Image width 240 mm.
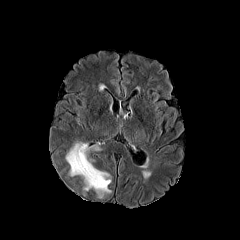
FLAIR MRI.
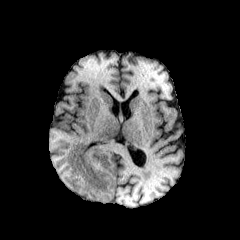
T1-weighted MR image.
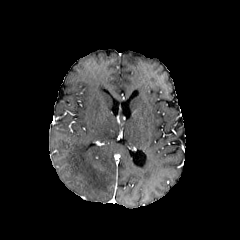
Post-contrast T1-weighted MR image.
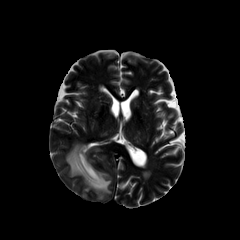
T2-weighted MR of the same slice.
Annotated regions:
• edema: box=[65, 142, 111, 198]; box=[90, 146, 100, 151]